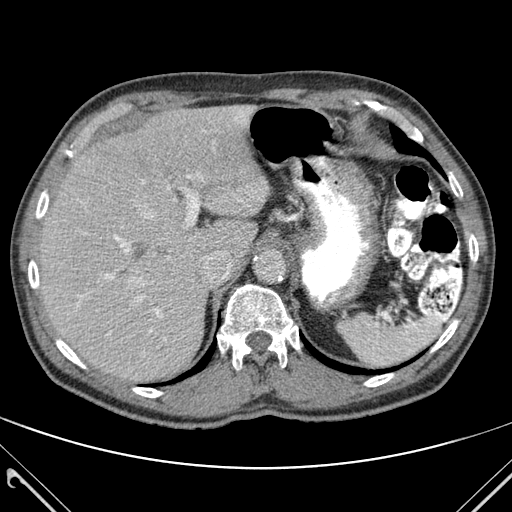 CT image; Image size 512x512

* liver: x1=40 y1=105 x2=270 y2=381
* lung: x1=180 y1=345 x2=214 y2=378, x1=390 y1=125 x2=441 y2=172, x1=303 y1=339 x2=378 y2=373
* bone: x1=365 y1=374 x2=392 y2=386, x1=36 y1=191 x2=48 y2=219, x1=431 y1=320 x2=457 y2=351, x1=412 y1=129 x2=422 y2=141, x1=28 y1=261 x2=38 y2=287, x1=449 y1=173 x2=462 y2=195, x1=217 y1=285 x2=299 y2=369, x1=133 y1=387 x2=161 y2=397, x1=56 y1=339 x2=85 y2=368, x1=469 y1=235 x2=478 y2=260